FLAIR MR.
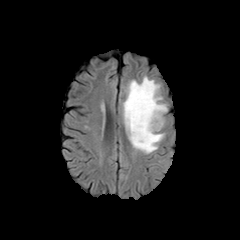
T1-weighted MR.
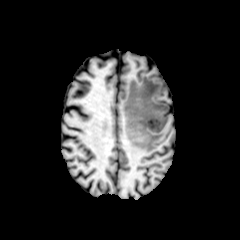
Post-contrast T1-weighted magnetic resonance.
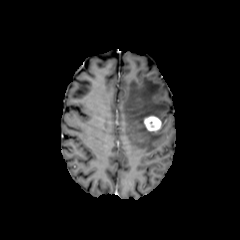
T2-weighted MR.
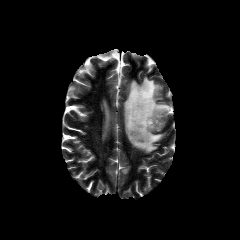
Head | Image size 240x240
Edema: bounding box 123,76,167,153.
Enhancing tumor: bounding box 144,116,162,131.